Abdomen. CT slice. Slice index 101. Image size 512x512.

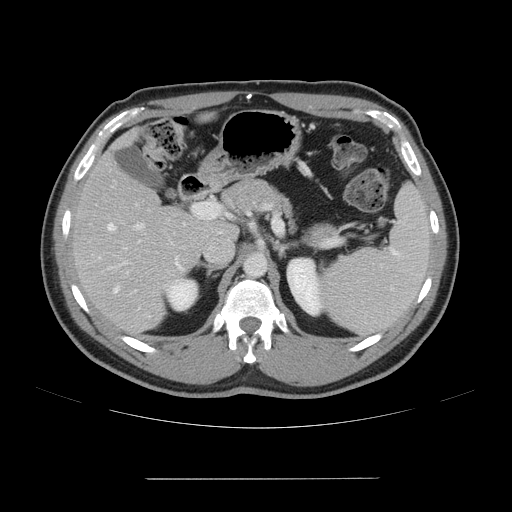 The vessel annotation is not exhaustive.
5 hepatic vessel regions are bounded by bbox(118, 261, 127, 265); bbox(108, 224, 115, 230); bbox(183, 223, 184, 224); bbox(113, 288, 118, 293); bbox(134, 223, 142, 228).